Slice 160 of 836. CT image. Lower abdomen. 512x512.
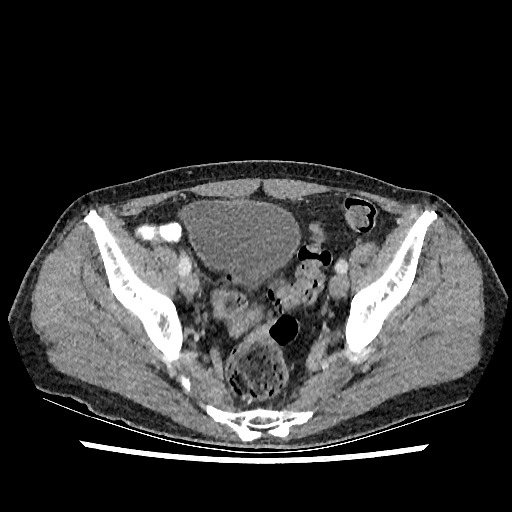

{
  "urinary_bladder": [
    "183, 200, 300, 292"
  ]
}